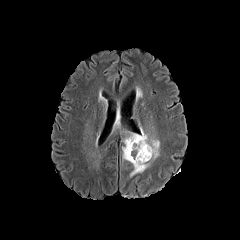
FLAIR MR image.
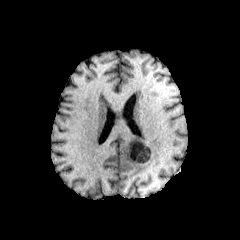
T1-weighted magnetic resonance.
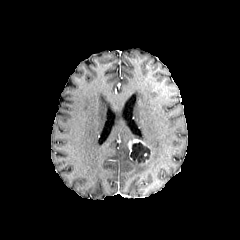
Same slice, post-contrast T1-weighted magnetic resonance.
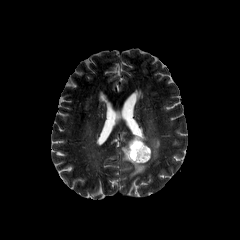
T2-weighted magnetic resonance.
Image size 240x240
<segmentation>
  <non-enhancing_tumor_core>128:142:150:163</non-enhancing_tumor_core>
  <edema>122:127:160:178</edema>
  <enhancing_tumor>128:137:145:154</enhancing_tumor>
</segmentation>